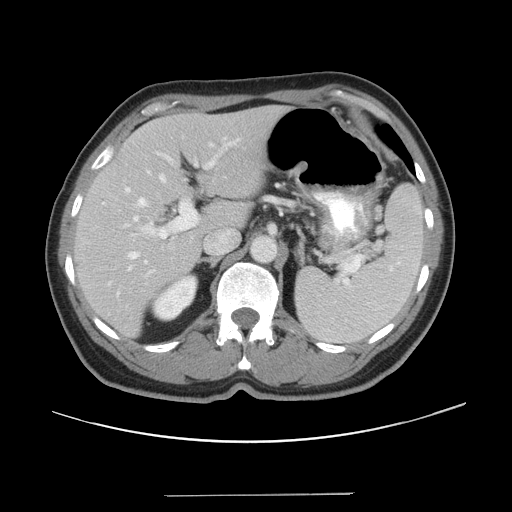
CT image
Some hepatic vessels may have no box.
The top 15 hepatic vessel regions (of 18) appear at [126, 187, 129, 192], [194, 157, 197, 166], [222, 137, 239, 147], [148, 270, 152, 274], [147, 171, 150, 174], [209, 143, 213, 146], [203, 155, 216, 169], [128, 266, 131, 269], [156, 152, 172, 162], [128, 252, 138, 258], [137, 198, 146, 206], [124, 223, 129, 226], [134, 216, 138, 220], [141, 199, 197, 238], [160, 174, 165, 182].